Image size 512x512 | Abdomen | CT image
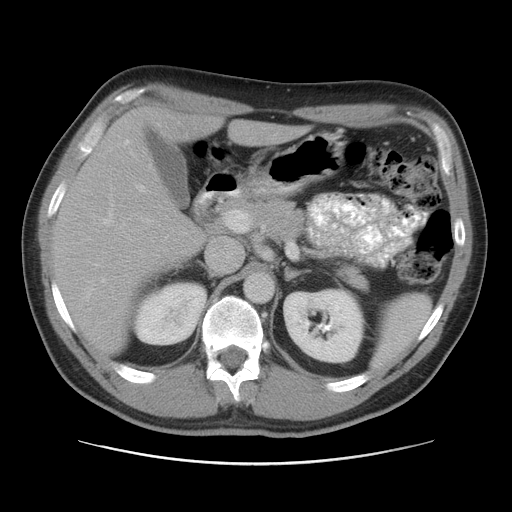 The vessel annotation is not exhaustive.
hepatic_vessel:
  - l=139, t=186, r=142, b=189
  - l=122, t=224, r=123, b=226
  - l=103, t=210, r=112, b=223
  - l=126, t=140, r=128, b=143